CT slice | Field of view 330x330 mm 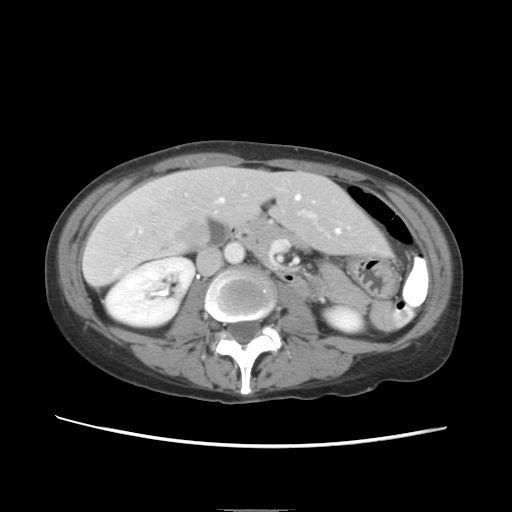 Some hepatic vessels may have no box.
Segmented structures:
• hepatic vessel: bbox(114, 268, 120, 272); bbox(139, 227, 142, 232); bbox(218, 197, 223, 201); bbox(335, 228, 340, 232); bbox(309, 213, 313, 216); bbox(295, 195, 300, 199); bbox(130, 231, 132, 233); bbox(272, 241, 287, 252)
• liver tumor: bbox(174, 219, 209, 250)